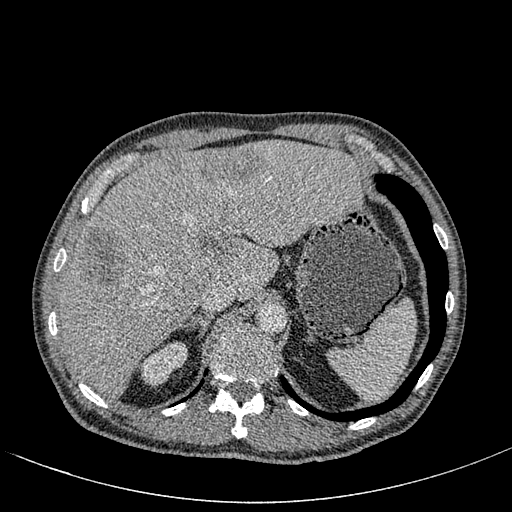
512x512 px; CT image
4 hepatic lesion regions appear at (x1=80, y1=228, x2=125, y2=286), (x1=201, y1=148, x2=263, y2=184), (x1=168, y1=160, x2=178, y2=171), (x1=200, y1=225, x2=240, y2=260). The kidney appears at (x1=141, y1=342, x2=187, y2=385). The liver is bounded by (x1=58, y1=140, x2=364, y2=397).